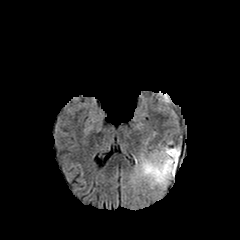
FLAIR magnetic resonance.
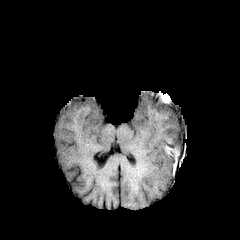
Same slice, T1-weighted MR.
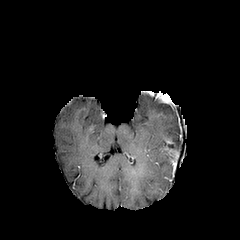
Post-contrast T1-weighted magnetic resonance.
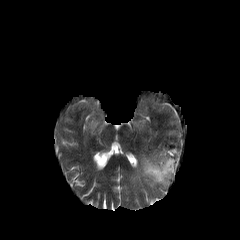
T2-weighted MRI.
Brain
The edema is at x1=141 y1=147 x2=180 y2=186. The enhancing tumor is at x1=171 y1=151 x2=178 y2=169.